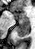
Image size 35x49, MR, Hippocampus
Segmented structures:
* posterior hippocampus: x1=16 y1=21 x2=29 y2=36
* anterior hippocampus: x1=19 y1=14 x2=27 y2=20